Liver; CT; Slice index 59; Image size 512x512

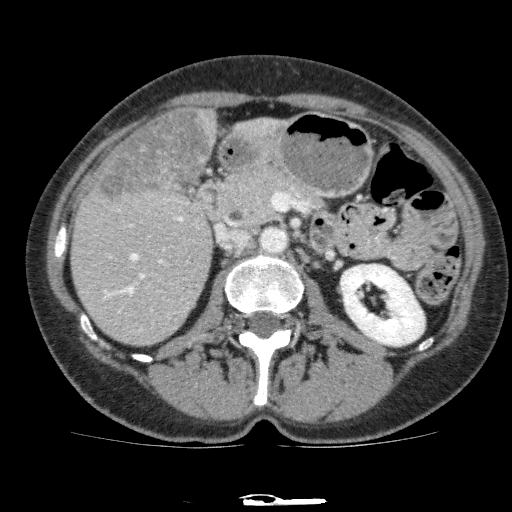 Findings:
• kidney: box(341, 264, 424, 345)
• liver: box(233, 117, 287, 137); box(197, 107, 218, 147); box(71, 153, 212, 347)
• hepatic lesion: box(97, 109, 213, 199)